Abdomen, Field of view 415 mm wide, 5.00 mm slice spacing, CT image

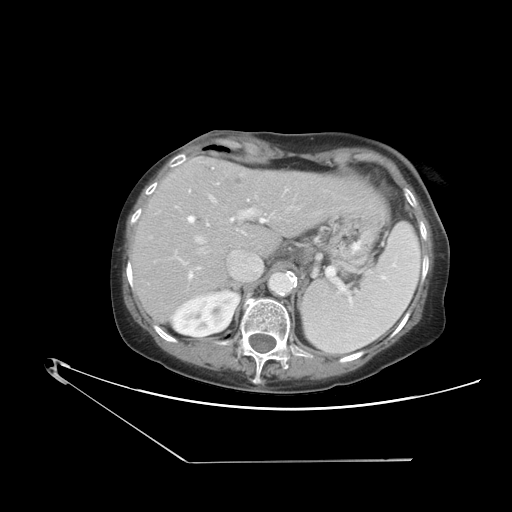

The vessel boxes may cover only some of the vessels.
Annotated regions:
* hepatic vessel (most prominent 15 of 17): x1=188, y1=272, x2=192, y2=278; x1=175, y1=253, x2=187, y2=264; x1=242, y1=231, x2=245, y2=234; x1=230, y1=217, x2=234, y2=220; x1=260, y1=214, x2=267, y2=222; x1=271, y1=213, x2=273, y2=215; x1=196, y1=267, x2=200, y2=269; x1=238, y1=208, x2=256, y2=218; x1=206, y1=223, x2=208, y2=225; x1=247, y1=199, x2=249, y2=200; x1=285, y1=189, x2=287, y2=191; x1=209, y1=196, x2=216, y2=202; x1=194, y1=235, x2=205, y2=244; x1=198, y1=246, x2=207, y2=253; x1=188, y1=216, x2=194, y2=222
* liver tumor: x1=222, y1=162, x2=243, y2=179